Head.
FLAIR magnetic resonance.
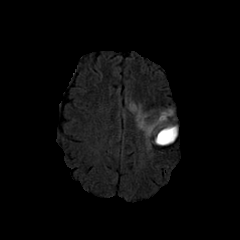
T1-weighted MRI.
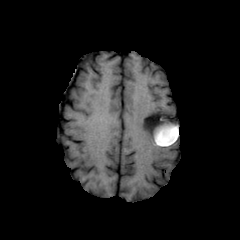
Post-contrast T1-weighted MR image.
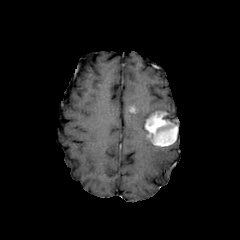
T2-weighted MR image.
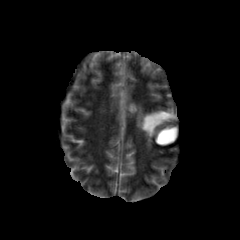
Edema: (158,107,177,120), (125,96,156,151).
Non-enhancing tumor core: (163,112,177,125).
Enhancing tumor: (144,111,177,145).